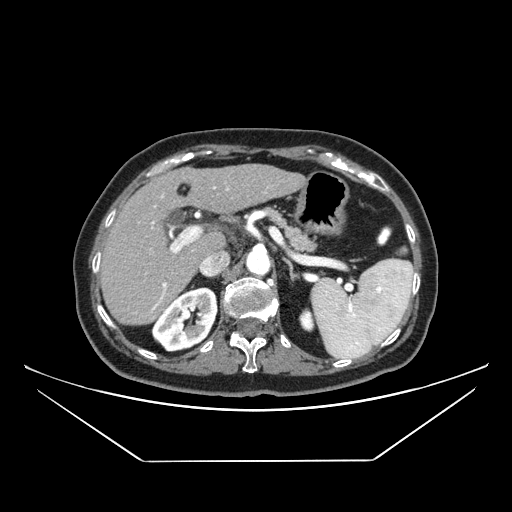

CT slice | 512x512
The pancreas is at (left=261, top=207, right=316, bottom=253).